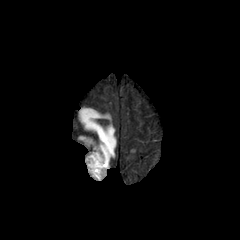
FLAIR MR.
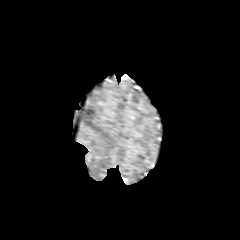
T1-weighted MR image.
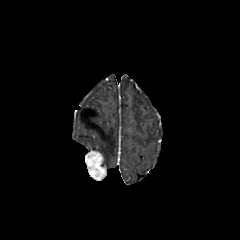
Post-contrast T1-weighted MRI.
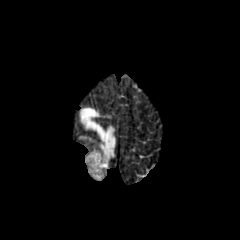
T2-weighted magnetic resonance.
Image size 240x240, Head
The enhancing tumor is bounded by [x1=85, y1=145, x2=107, y2=180]. 2 edema regions are located at [x1=79, y1=136, x2=93, y2=143], [x1=80, y1=108, x2=116, y2=167].